Slice index 52 | 240x240
FLAIR MR.
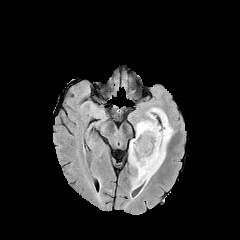
T1-weighted MR.
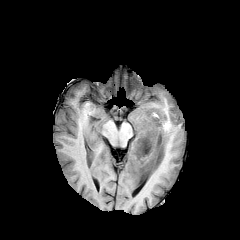
Post-contrast T1-weighted magnetic resonance.
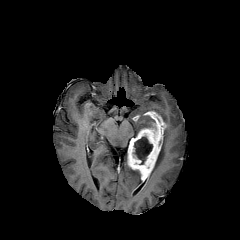
T2-weighted MR.
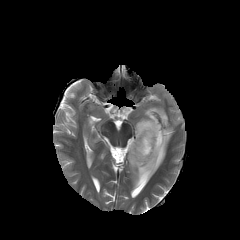
Annotated regions:
• enhancing tumor: 128:111:166:181
• non-enhancing tumor core: 133:135:153:164, 139:115:156:131
• edema: 134:118:147:136, 131:170:143:188, 144:107:173:186